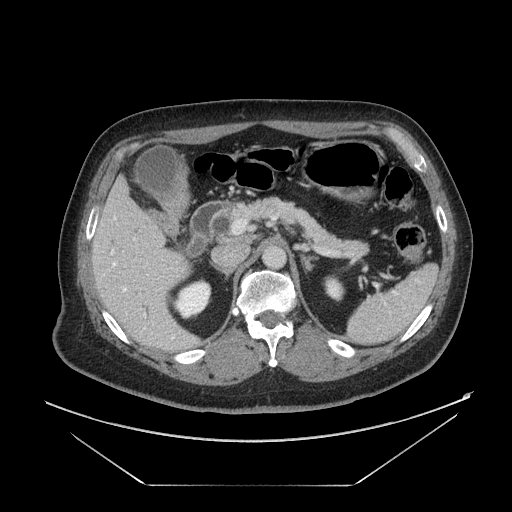

CT slice; Image size 512x512

The pancreas lies within (x1=235, y1=198, x2=369, y2=255).